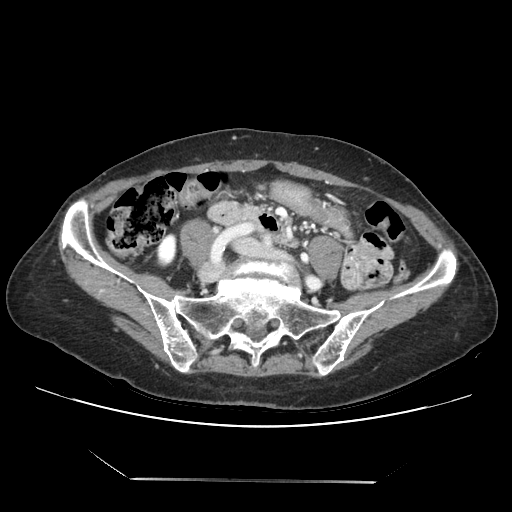 CT image, 512x512 px
{
  "pancreas": [
    "[x1=207, y1=200, x2=260, y2=228]"
  ]
}